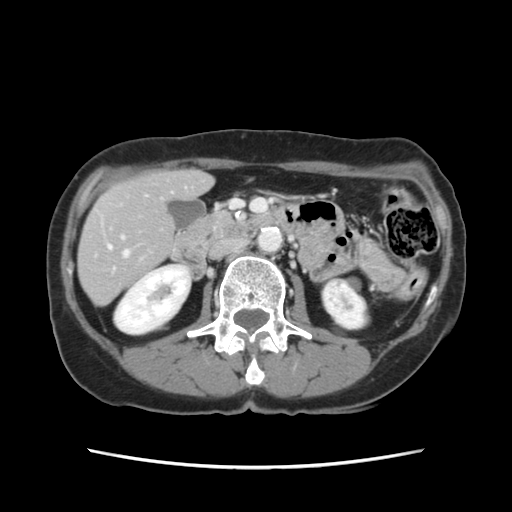
CT image; Abdomen

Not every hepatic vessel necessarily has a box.
{"hepatic_vessel": ["rect(108, 245, 111, 248)", "rect(121, 236, 123, 238)", "rect(123, 251, 128, 255)"]}